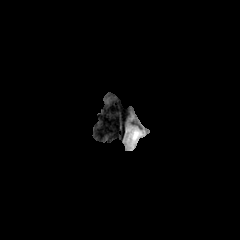
FLAIR MR.
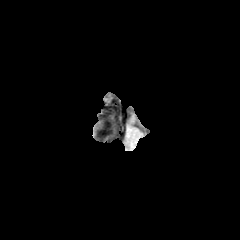
T1-weighted MRI.
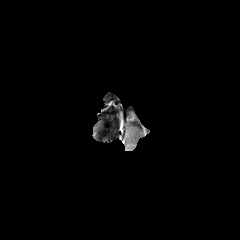
Same slice, post-contrast T1-weighted MRI.
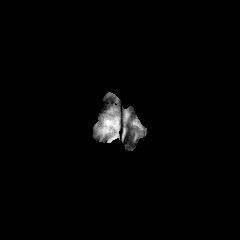
T2-weighted MRI.
Image size 240x240, Head
Edema: bounding box region(132, 129, 142, 142).